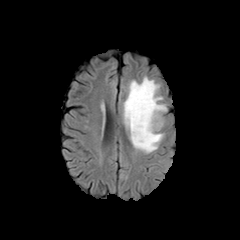
FLAIR MR image.
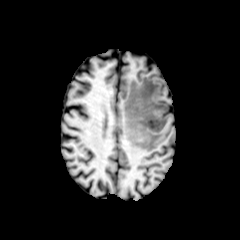
T1-weighted MR image.
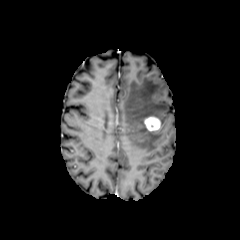
Post-contrast T1-weighted MRI of the same slice.
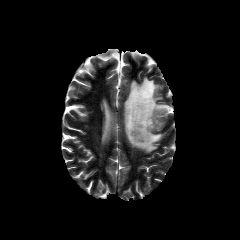
Same slice, T2-weighted MR.
Brain.
The edema appears at <bbox>123, 77, 167, 152</bbox>. The enhancing tumor is located at <bbox>144, 116, 161, 131</bbox>.